Image size 240x240 | Brain | Slice 45 of 155
FLAIR MRI.
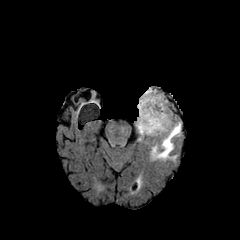
T1-weighted MR image.
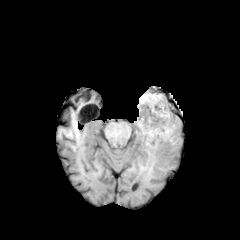
Post-contrast T1-weighted magnetic resonance.
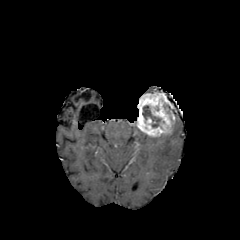
T2-weighted MR image.
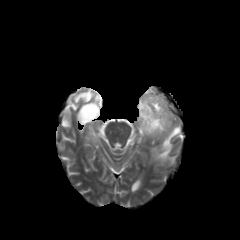
Edema: bounding box (left=137, top=128, right=144, bottom=142), (left=150, top=121, right=181, bottom=162).
Enhancing tumor: bounding box (left=137, top=91, right=176, bottom=136).
Non-enhancing tumor core: bounding box (left=142, top=105, right=160, bottom=127).